Slice index 75 | Image width 240 mm | Brain
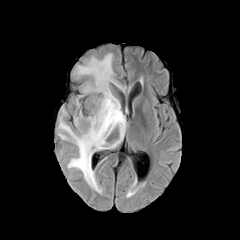
FLAIR MR.
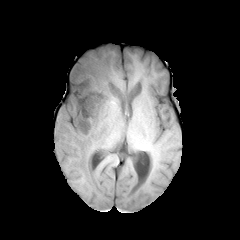
Same slice, T1-weighted magnetic resonance.
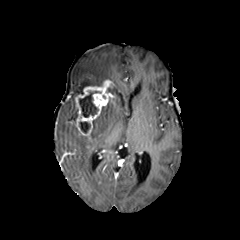
Post-contrast T1-weighted magnetic resonance.
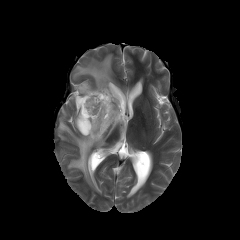
T2-weighted MRI.
Non-enhancing tumor core at box(78, 92, 97, 117); box(79, 121, 90, 133).
Edema at box(58, 96, 127, 192); box(75, 53, 121, 93).
Enhancing tumor at box(76, 79, 113, 137).